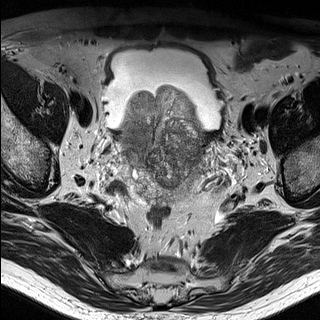
T2-weighted MRI.
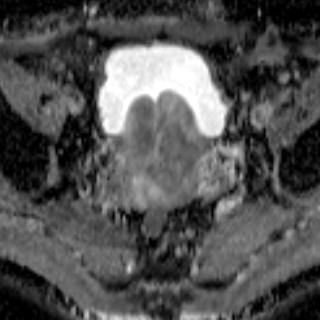
ADC MR of the same slice.
prostate_transition_zone:
  - <bbox>123, 89, 198, 198</bbox>